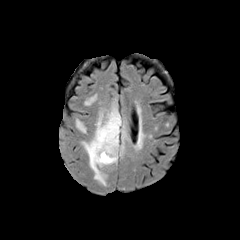
FLAIR MRI.
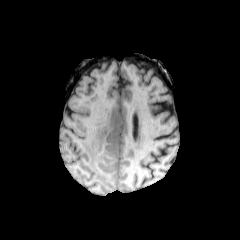
Same slice, T1-weighted MR image.
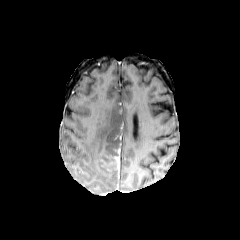
Same slice, post-contrast T1-weighted MRI.
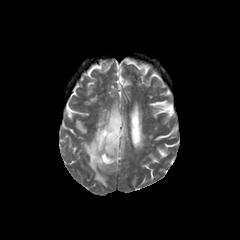
T2-weighted MR.
The enhancing tumor is bounded by {"x1": 103, "y1": 148, "x2": 120, "y2": 170}. The non-enhancing tumor core is bounded by {"x1": 101, "y1": 148, "x2": 118, "y2": 164}. The edema is bounded by {"x1": 81, "y1": 102, "x2": 129, "y2": 186}.